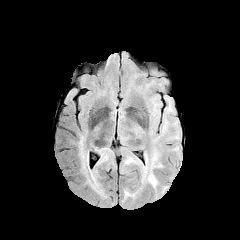
FLAIR MRI.
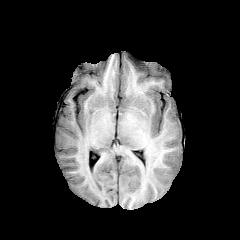
T1-weighted MRI.
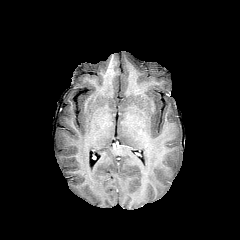
Post-contrast T1-weighted magnetic resonance of the same slice.
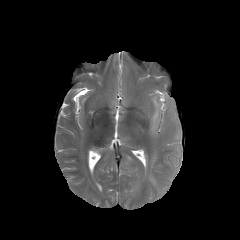
T2-weighted magnetic resonance of the same slice.
4 edema regions are located at 147,169,155,183; 98,152,107,166; 80,142,91,181; 89,168,97,179.